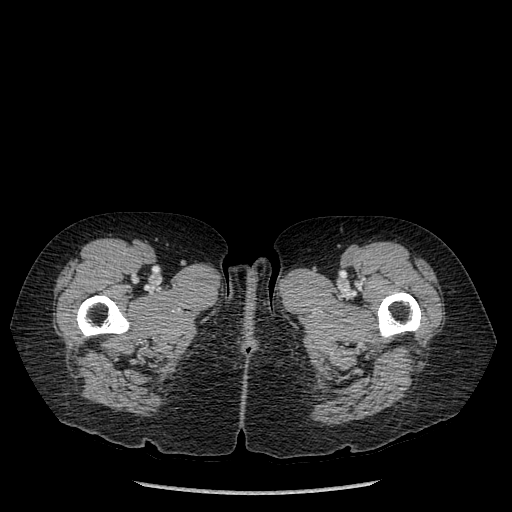 CT image.
- bone: x1=373 y1=294 x2=420 y2=341, x1=75 y1=297 x2=130 y2=336